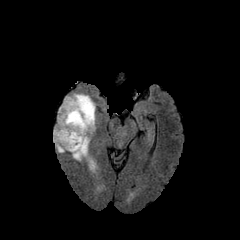
FLAIR MR.
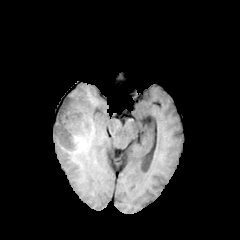
Same slice, T1-weighted MR image.
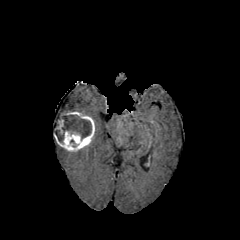
Post-contrast T1-weighted MRI of the same slice.
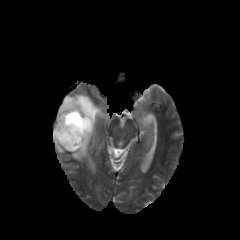
T2-weighted magnetic resonance.
edema: {"x1": 53, "y1": 136, "x2": 97, "y2": 172}, {"x1": 60, "y1": 91, "x2": 98, "y2": 139} | non-enhancing tumor core: {"x1": 53, "y1": 114, "x2": 91, "y2": 142}, {"x1": 58, "y1": 101, "x2": 81, "y2": 112} | enhancing tumor: {"x1": 53, "y1": 112, "x2": 94, "y2": 150}